CT 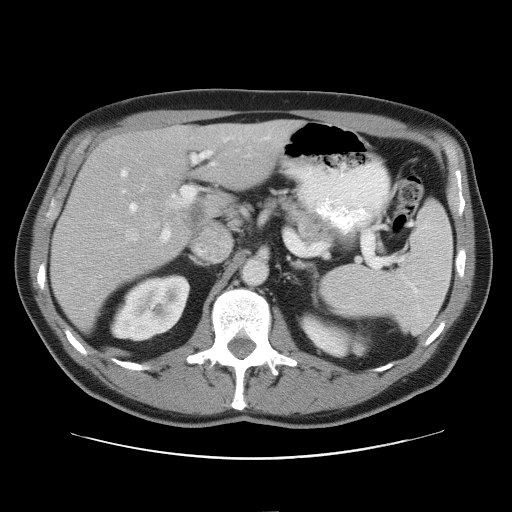

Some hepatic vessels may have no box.
Liver tumor: bounding box region(184, 204, 207, 227).
Hepatic vessel: bounding box region(160, 223, 169, 242); region(165, 185, 197, 211); region(157, 170, 162, 174); region(79, 275, 80, 276); region(191, 150, 213, 162); region(126, 230, 137, 240); region(128, 202, 138, 212); region(262, 133, 269, 140); region(223, 136, 241, 142); region(121, 190, 125, 193); region(210, 163, 216, 165); region(247, 154, 248, 156); region(120, 169, 126, 177).